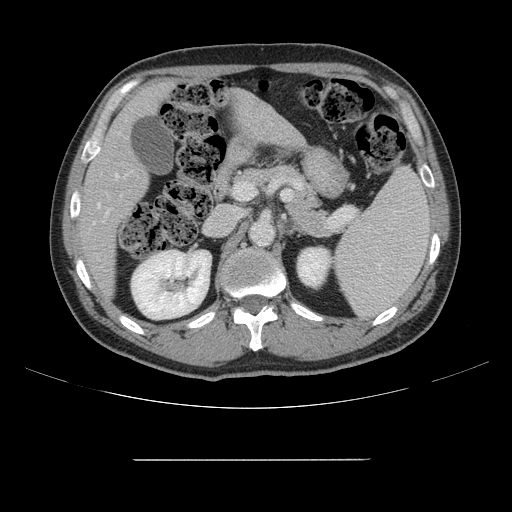
CT, Abdomen

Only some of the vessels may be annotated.
Hepatic vessel: 120 194 121 196, 106 208 110 215, 98 204 99 206, 115 174 118 179.